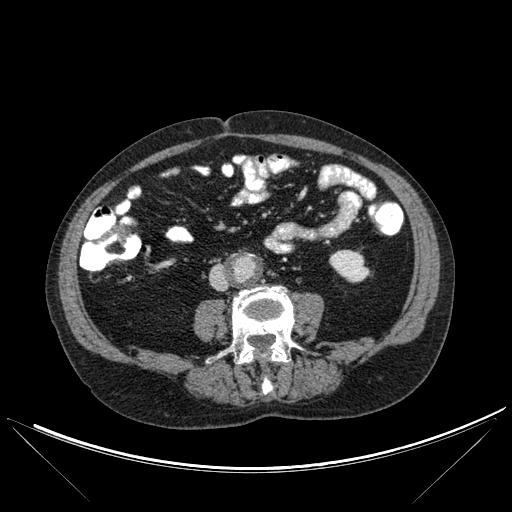

Abdomen, CT image
kidney: (x1=330, y1=250, x2=368, y2=281) | bone: (x1=225, y1=286, x2=299, y2=368), (x1=262, y1=370, x2=272, y2=394)